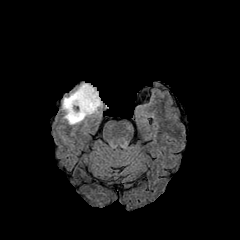
FLAIR MR image.
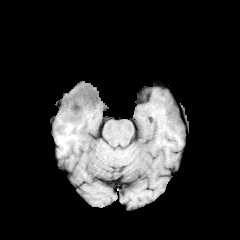
Same slice, T1-weighted magnetic resonance.
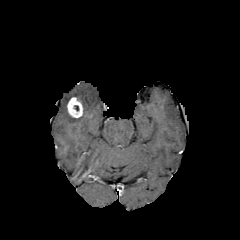
Post-contrast T1-weighted magnetic resonance of the same slice.
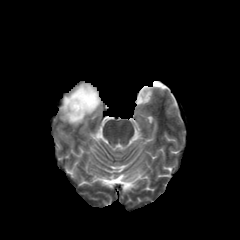
Same slice, T2-weighted magnetic resonance.
240x240 px
edema: box(61, 83, 102, 125) | enhancing tumor: box(66, 96, 83, 117)